CT scan slice, Field of view 437x437 mm

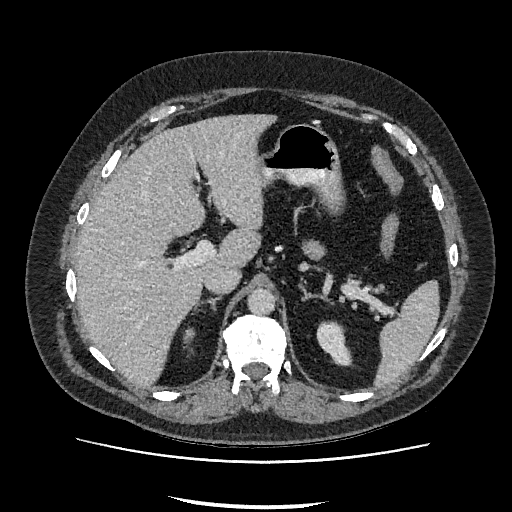
Liver: bounding box (left=76, top=115, right=273, bottom=384).
Kidney: bounding box (left=318, top=324, right=348, bottom=363).